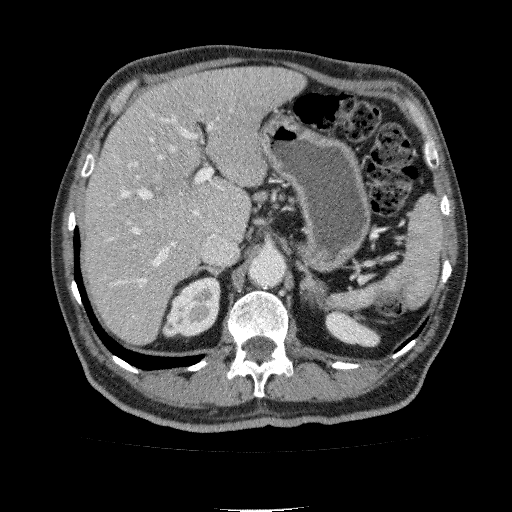

Computed tomography.

Segmented structures:
- kidney: l=326, t=313, r=377, b=345; l=164, t=278, r=219, b=335
- liver: l=85, t=67, r=306, b=343